Field of view 400x400 mm. CT scan slice. 512x512 px. Slice index 471. 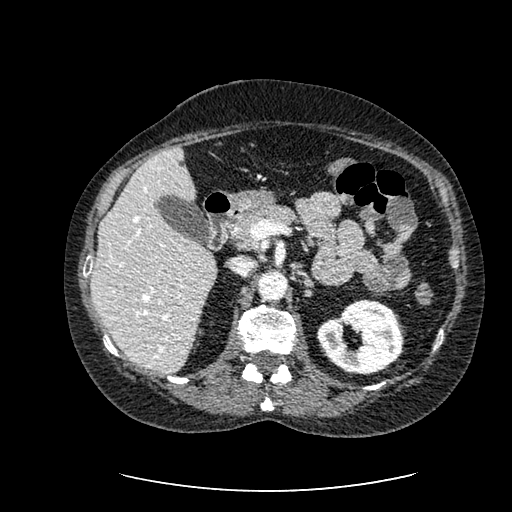 Kidney: [318, 300, 402, 373].
Liver: [91, 147, 215, 372].